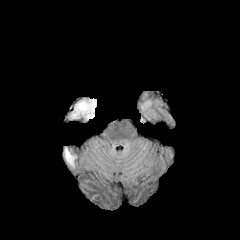
FLAIR magnetic resonance.
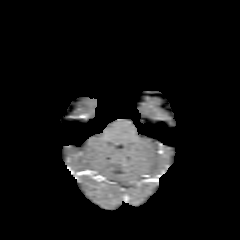
T1-weighted MR.
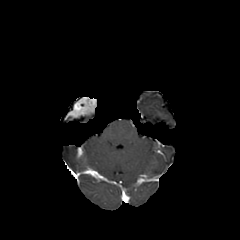
Post-contrast T1-weighted MRI of the same slice.
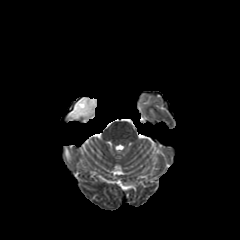
T2-weighted MR.
Image size 240x240.
edema: <box>65,149,73,164</box> | enhancing tumor: <box>68,97,96,117</box>